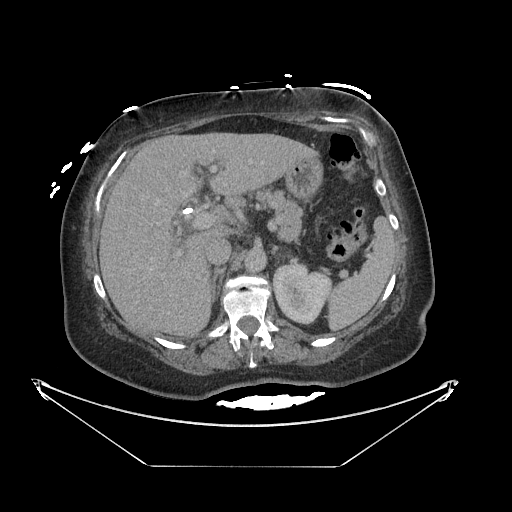

CT slice
Findings:
* pancreas: bbox=[259, 190, 301, 241]